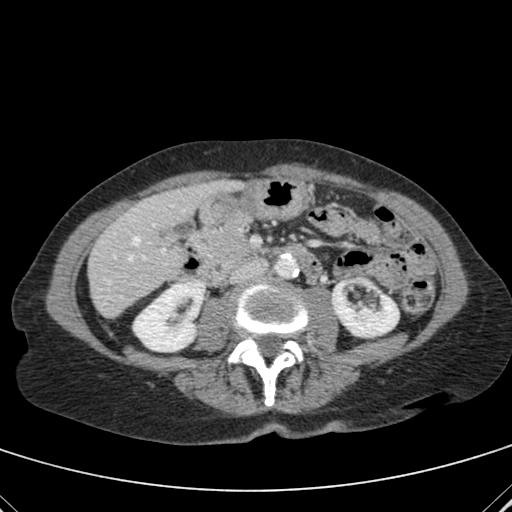

CT
The focal liver lesion is at box=[157, 226, 172, 239]. 2 kidney regions are bounded by box=[333, 283, 398, 336]; box=[134, 281, 204, 351]. The liver is at box=[89, 179, 243, 317].